Brain
FLAIR MRI.
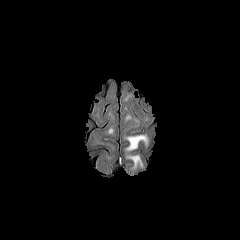
T1-weighted MR.
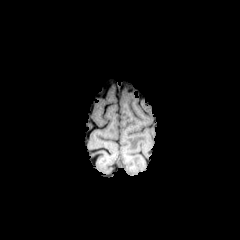
Post-contrast T1-weighted magnetic resonance.
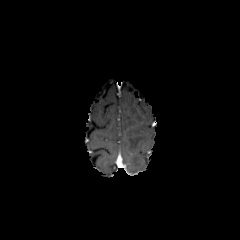
T2-weighted MR image.
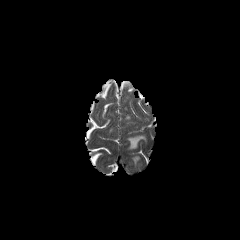
Edema = [126, 136, 147, 151].